MR image.

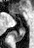 The posterior hippocampus is located at x1=14, y1=29, x2=24, y2=42.